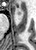 Medial temporal lobe. Image size 36x50. MR. anterior hippocampus: [17,11,20,14]